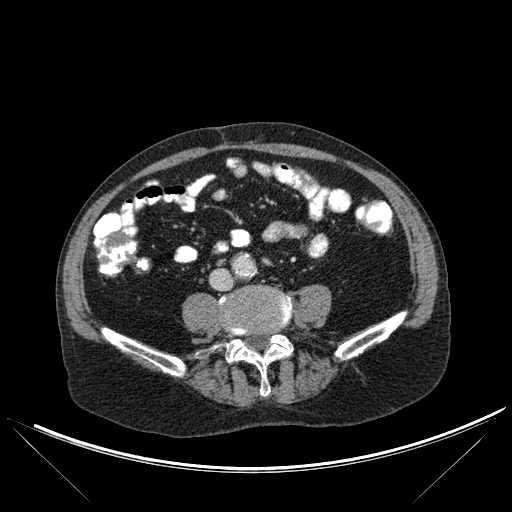
Computed tomography
Bone = (x1=219, y1=291, x2=292, y2=395), (x1=335, y1=312, x2=406, y2=359), (x1=102, y1=328, x2=185, y2=375).